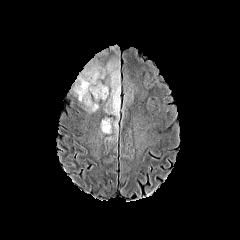
FLAIR MRI.
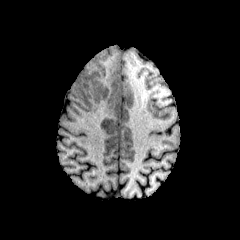
T1-weighted magnetic resonance.
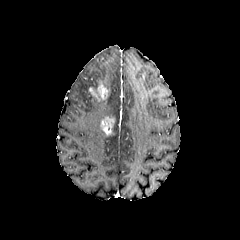
Same slice, post-contrast T1-weighted MR.
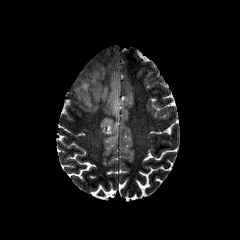
T2-weighted MR of the same slice.
240x240 px
{
  "enhancing_tumor": [
    "(left=89, top=82, right=108, bottom=101)",
    "(left=100, top=117, right=114, bottom=134)"
  ],
  "edema": [
    "(left=74, top=67, right=105, bottom=111)",
    "(left=105, top=60, right=120, bottom=140)"
  ]
}